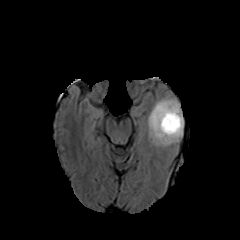
FLAIR MR image.
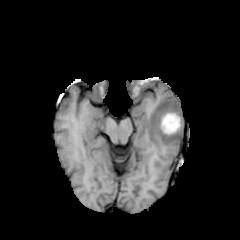
T1-weighted magnetic resonance.
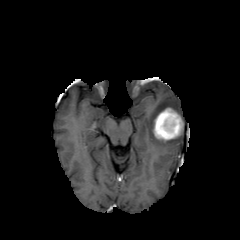
Post-contrast T1-weighted MR.
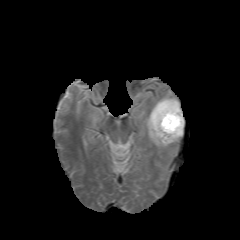
Same slice, T2-weighted MR.
Brain; 240x240 px
edema:
  - region(140, 91, 183, 149)
enhancing_tumor:
  - region(160, 113, 180, 133)
non-enhancing_tumor_core:
  - region(152, 98, 177, 135)